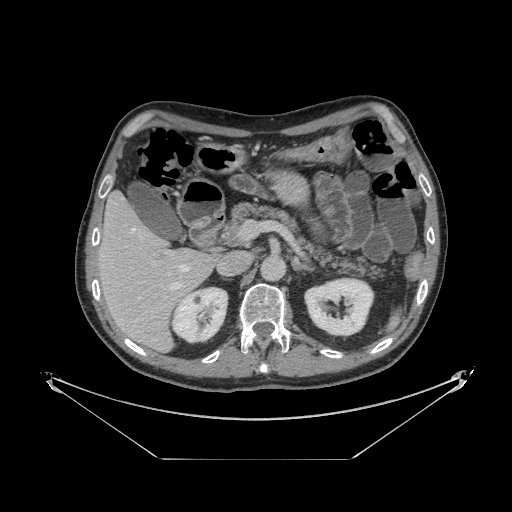

CT.
pancreas:
  - rect(225, 202, 387, 280)